Computed tomography 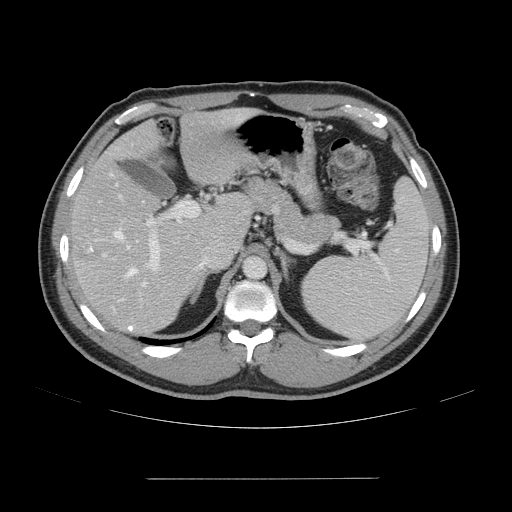
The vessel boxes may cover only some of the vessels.
Liver tumor = {"x1": 78, "y1": 249, "x2": 102, "y2": 262}.
Hepatic vessel = {"x1": 146, "y1": 217, "x2": 151, "y2": 225}, {"x1": 142, "y1": 282, "x2": 146, "y2": 285}, {"x1": 147, "y1": 244, "x2": 160, "y2": 268}, {"x1": 103, "y1": 254, "x2": 105, "y2": 255}, {"x1": 110, "y1": 173, "x2": 112, "y2": 176}, {"x1": 94, "y1": 239, "x2": 101, "y2": 240}, {"x1": 119, "y1": 195, "x2": 121, "y2": 198}, {"x1": 113, "y1": 307, "x2": 114, "y2": 311}, {"x1": 124, "y1": 269, "x2": 136, "y2": 276}, {"x1": 114, "y1": 229, "x2": 122, "y2": 238}, {"x1": 178, "y1": 221, "x2": 180, "y2": 222}, {"x1": 94, "y1": 229, "x2": 96, "y2": 231}, {"x1": 127, "y1": 247, "x2": 129, "y2": 248}, {"x1": 116, "y1": 184, "x2": 117, "y2": 185}, {"x1": 118, "y1": 299, "x2": 123, "y2": 301}.